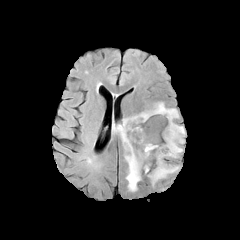
FLAIR magnetic resonance.
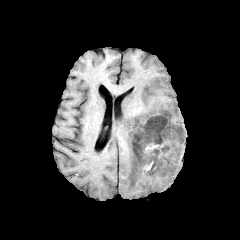
T1-weighted MR.
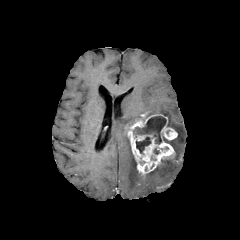
Post-contrast T1-weighted magnetic resonance of the same slice.
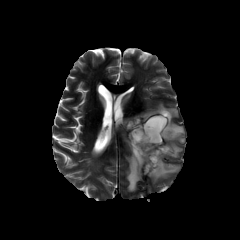
T2-weighted magnetic resonance of the same slice.
Segmented structures:
* edema: bbox=[117, 115, 141, 191]; bbox=[148, 161, 180, 183]; bbox=[141, 102, 185, 158]
* enhancing tumor: bbox=[161, 126, 177, 139]; bbox=[128, 115, 174, 173]
* non-enhancing tumor core: bbox=[133, 115, 174, 154]